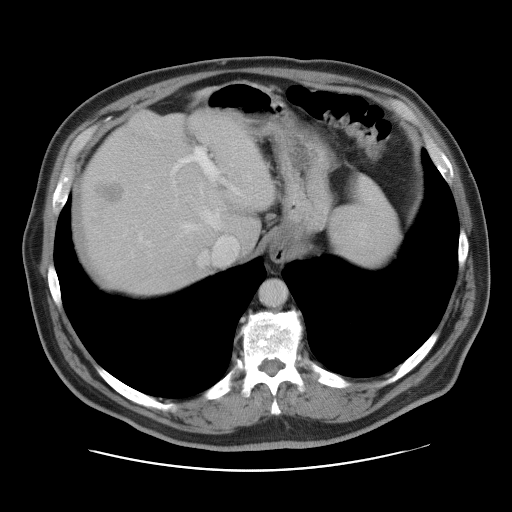
Abdomen, Computed tomography

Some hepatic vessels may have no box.
hepatic_vessel:
  - (220,178,226,182)
  - (139,236,140,238)
  - (227,183,239,193)
  - (212,236,237,264)
  - (171,147,217,179)
  - (182,224,196,231)
  - (202,209,219,229)
  - (200,252,207,263)
liver_tumor:
  - (91,177,127,205)